Computed tomography, Slice 430/677
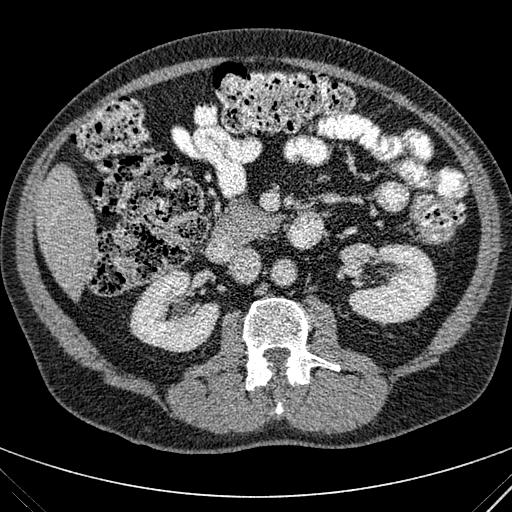 {
  "liver": [
    "36:166:95:300"
  ],
  "kidney": [
    "343:243:435:323",
    "130:270:218:351"
  ]
}